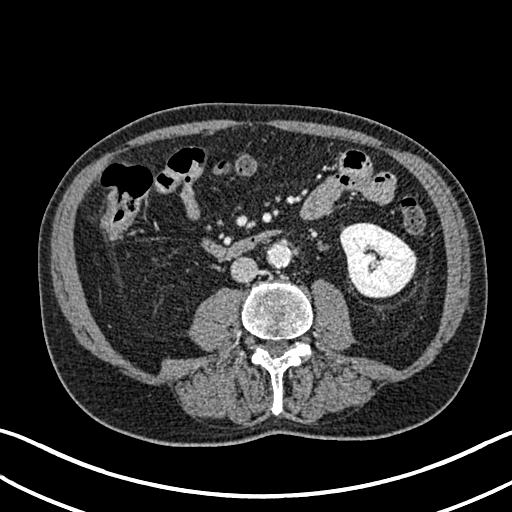

CT scan slice
kidney: left=340, top=223, right=415, bottom=297